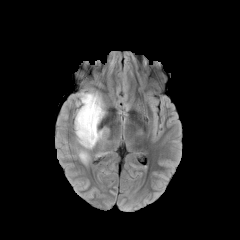
FLAIR MR.
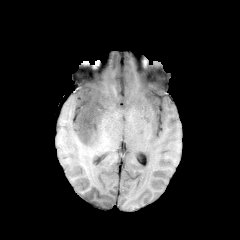
T1-weighted MRI of the same slice.
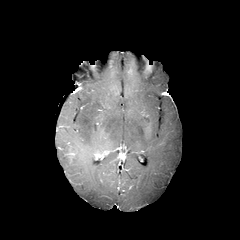
Post-contrast T1-weighted MR image of the same slice.
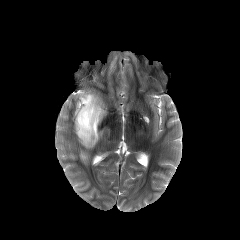
T2-weighted MR of the same slice.
Brain
<segmentation>
  <edema><box>80,152,87,161</box>, <box>74,88,106,148</box></edema>
</segmentation>